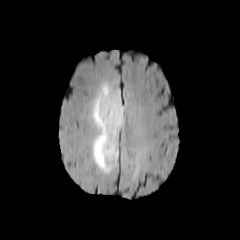
FLAIR MR.
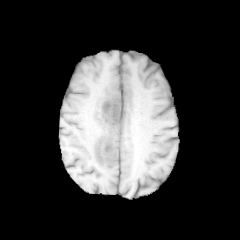
T1-weighted MR image.
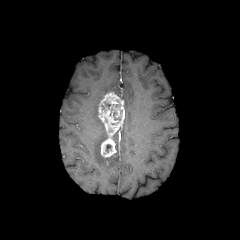
Post-contrast T1-weighted MR.
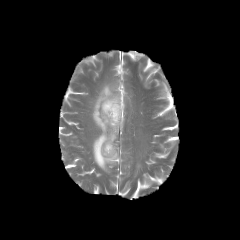
T2-weighted magnetic resonance.
Findings:
• edema: 93 82 119 174
• enhancing tumor: 98 92 125 157